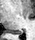

MR image.

Segmented structures:
* posterior hippocampus: left=8, top=29, right=22, bottom=34